Liver, CT

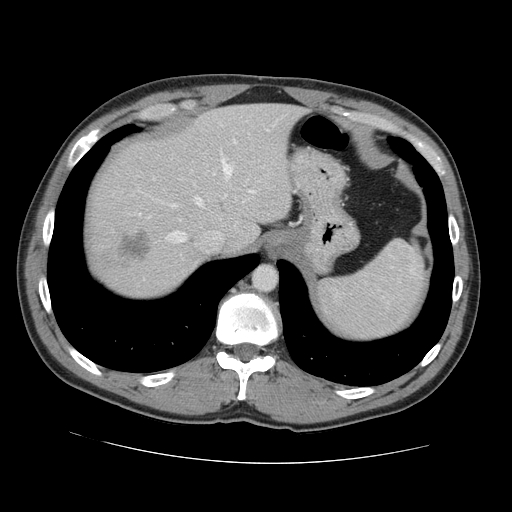 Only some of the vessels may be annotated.
The liver tumor is located at 115,231,149,263. The most prominent 15 hepatic vessel regions (of 21) are located at 232,138,235,143; 248,190,254,192; 195,197,202,206; 242,200,244,202; 132,187,142,195; 212,172,214,174; 222,194,225,198; 205,170,207,172; 166,203,176,207; 135,213,140,215; 272,119,278,126; 222,158,233,179; 128,213,133,214; 143,193,148,195; 165,231,185,242.